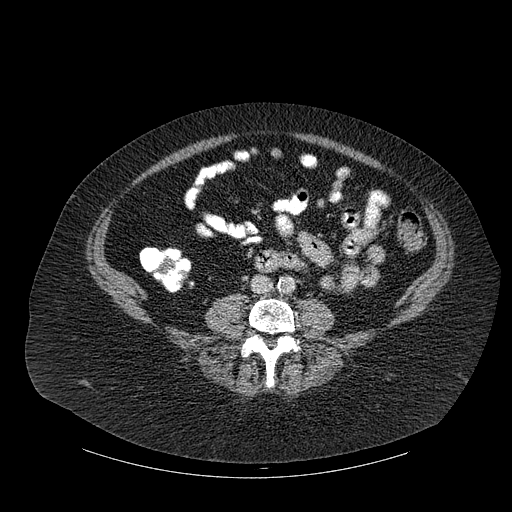

CT. {
  "bone": [
    "[x1=242, y1=299, x2=299, y2=387]"
  ]
}